Brain. Slice 63/155.
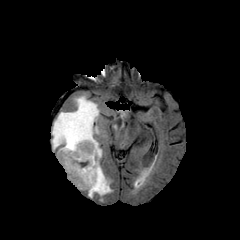
FLAIR MR image.
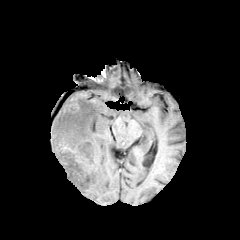
T1-weighted MR image.
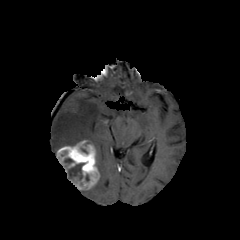
Post-contrast T1-weighted MR of the same slice.
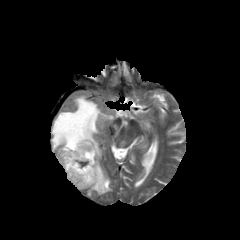
Same slice, T2-weighted MR.
Non-enhancing tumor core: bounding box (left=69, top=163, right=84, bottom=178).
Edema: bounding box (left=51, top=95, right=112, bottom=197).
Enhancing tumor: bounding box (left=56, top=140, right=100, bottom=190).